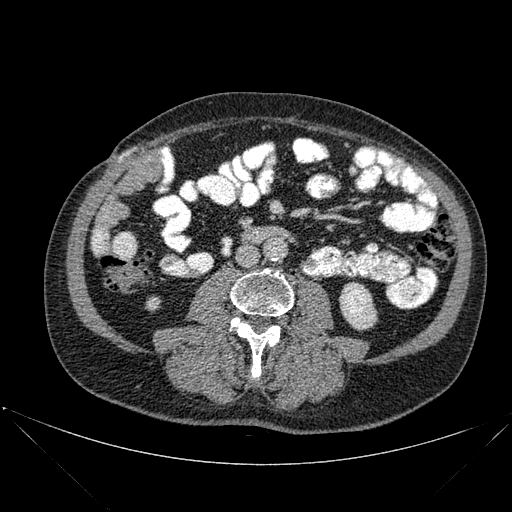

512x512 px | Computed tomography

bone: [x1=230, y1=269, x2=293, y2=316], [x1=230, y1=318, x2=280, y2=377] | kidney: [x1=147, y1=298, x2=159, y2=309], [x1=340, y1=282, x2=376, y2=329]